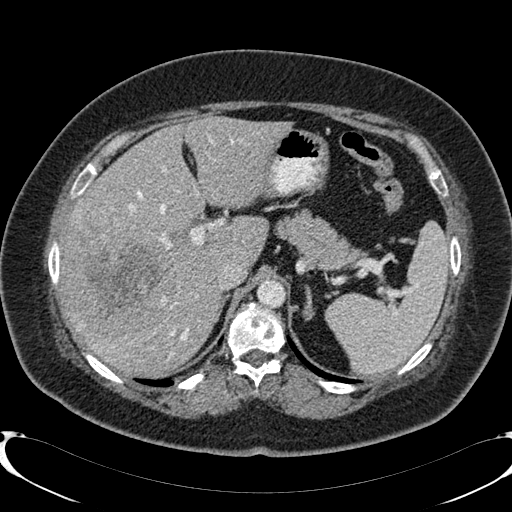
CT scan slice
Liver lesion = <box>66,215,173,333</box>.
Liver = <box>62,116,292,373</box>.